MR image | Slice 14 of 40 | Hippocampus | 39x45
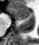 Anterior hippocampus — (x1=9, y1=8, x2=29, y2=19).